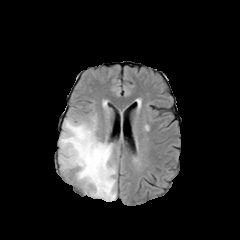
FLAIR MR.
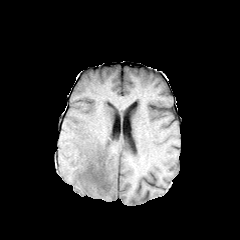
Same slice, T1-weighted MR image.
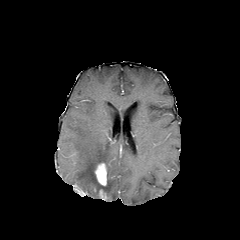
Post-contrast T1-weighted MR of the same slice.
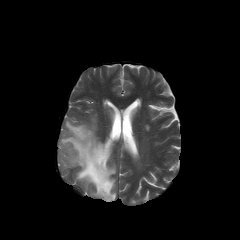
T2-weighted MR image.
240x240 px
non-enhancing tumor core: <bbox>84, 158, 110, 197</bbox> | enhancing tumor: <bbox>95, 162, 107, 185</bbox> | edema: <bbox>59, 118, 116, 201</bbox>